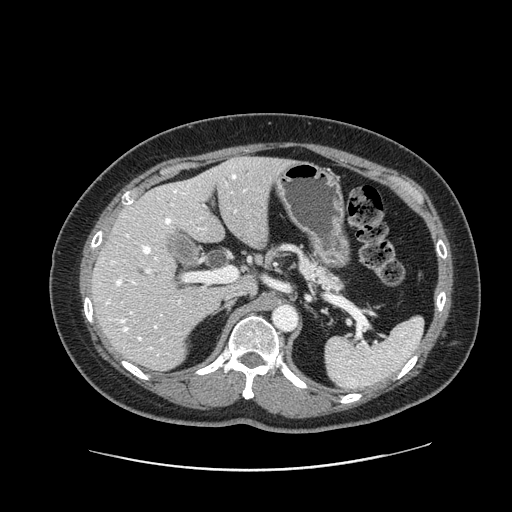
CT slice

The pancreas is bounded by [x1=304, y1=260, x2=342, y2=297].